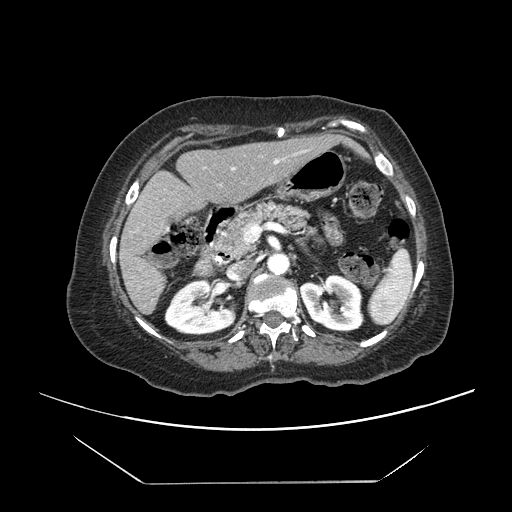 Abdomen; CT scan slice

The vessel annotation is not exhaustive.
Hepatic vessel: 232, 168, 233, 169; 244, 224, 259, 242.